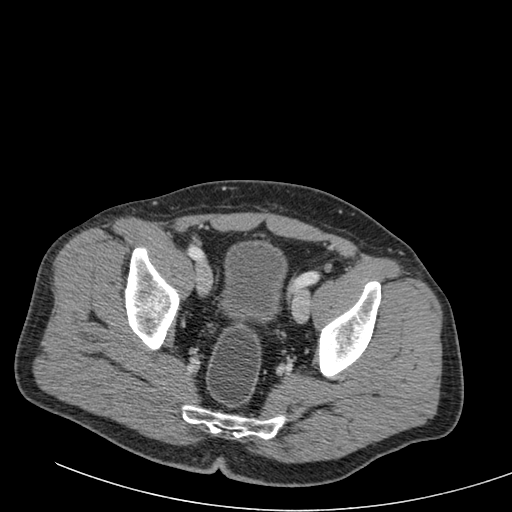

CT scan slice. 512x512 px.

urinary bladder: [219,242,287,323]